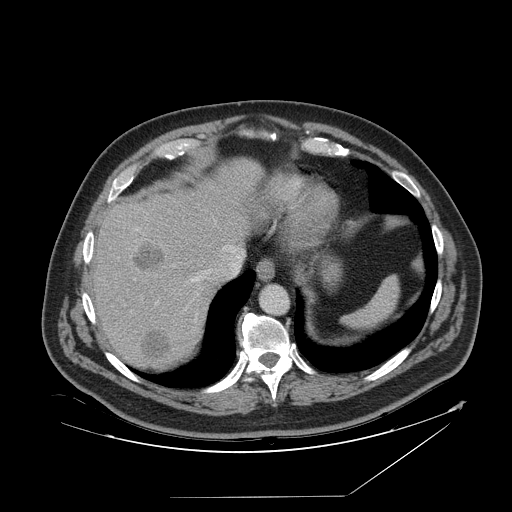
CT image
Segmented structures:
* spleen: [343,276,399,328]